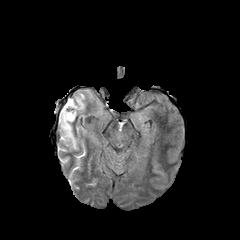
FLAIR MR.
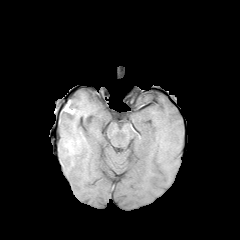
Same slice, T1-weighted MR image.
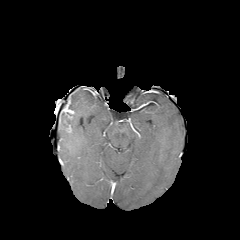
Post-contrast T1-weighted MRI.
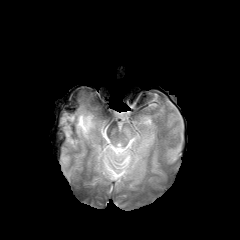
Same slice, T2-weighted MR.
Brain
The non-enhancing tumor core appears at bbox=[63, 112, 72, 124]. 2 edema regions appear at bbox=[59, 92, 92, 149]; bbox=[113, 159, 124, 170].